FLAIR MR.
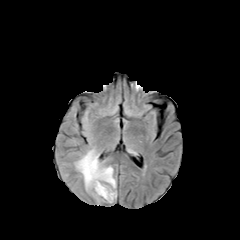
T1-weighted MRI.
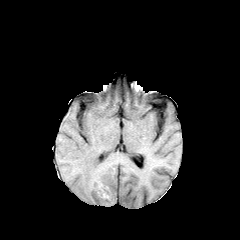
Post-contrast T1-weighted MR.
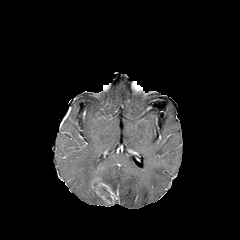
T2-weighted MRI.
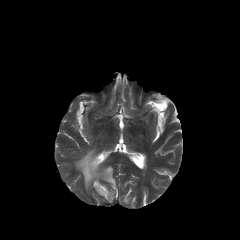
Image size 240x240, Brain
<segmentation>
  <non-enhancing_tumor_core>x1=100 y1=183 x2=112 y2=199</non-enhancing_tumor_core>
  <edema>x1=75 y1=148 x2=116 y2=202</edema>
</segmentation>